T2-weighted MRI.
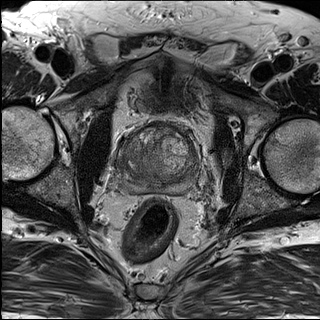
ADC MRI.
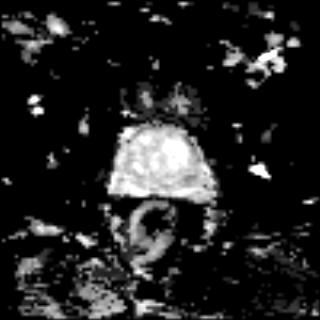
Pelvis, 320x320 px
Prostate peripheral zone: box(118, 161, 198, 193).
Prostate transition zone: box(118, 128, 198, 184).